Computed tomography | Image width 381 mm | Slice 377 of 826 | Liver 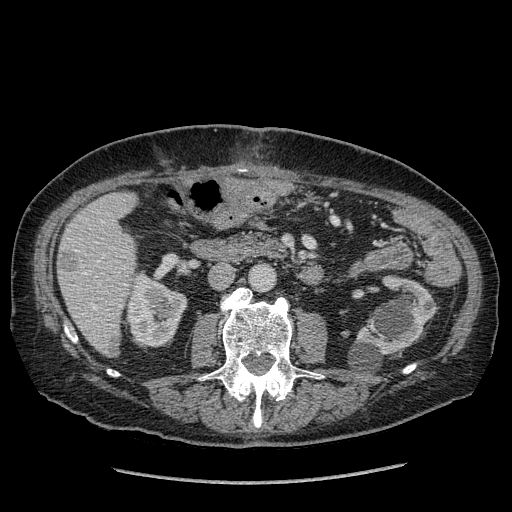 Liver = bbox(58, 192, 136, 357).
Focal liver lesion = bbox(108, 336, 119, 355); bbox(57, 251, 78, 268).
Kidney = bbox(127, 273, 186, 345); bbox(357, 276, 436, 354).